CT scan slice | Liver | Slice index 272
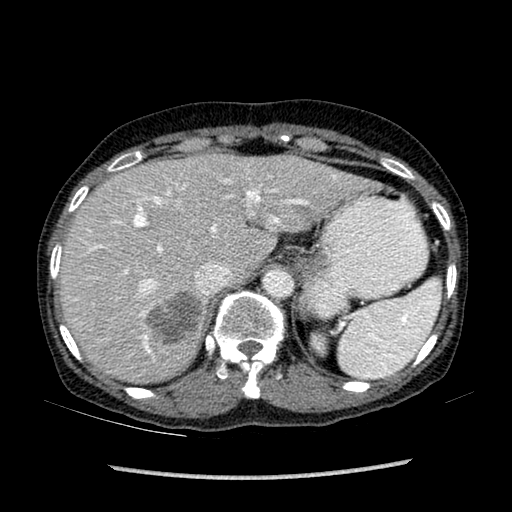 Findings:
- hepatic lesion: 144 291 203 342
- liver: 59 155 374 383